CT slice. 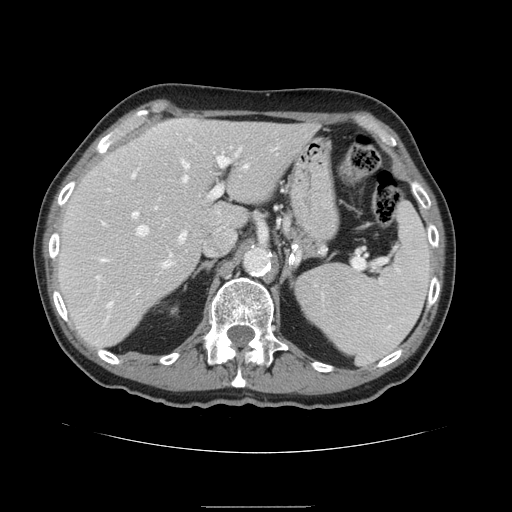

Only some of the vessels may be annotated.
The top 15 hepatic vessel regions (of 17) are located at 132, 173, 135, 176; 204, 242, 214, 254; 182, 160, 188, 167; 244, 164, 247, 167; 217, 156, 230, 165; 133, 211, 138, 216; 235, 146, 241, 156; 108, 303, 111, 308; 183, 176, 187, 180; 211, 186, 221, 196; 163, 262, 171, 266; 179, 231, 185, 241; 137, 226, 147, 235; 211, 212, 237, 246; 99, 258, 106, 261.